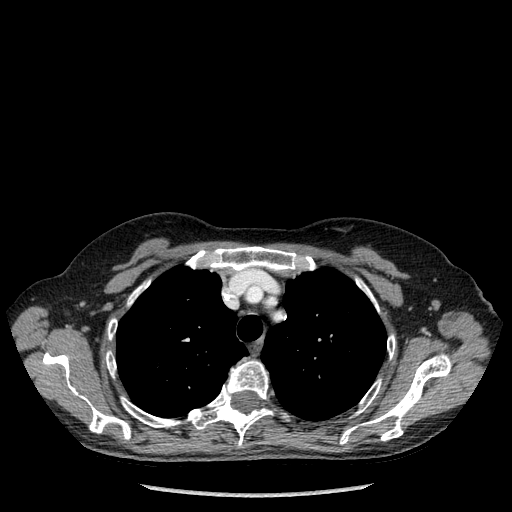

Chest; CT image
11 bone regions appear at l=387, t=334, r=395, b=359; l=340, t=354, r=451, b=444; l=354, t=379, r=381, b=415; l=186, t=360, r=273, b=445; l=120, t=397, r=181, b=427; l=107, t=318, r=117, b=339; l=127, t=280, r=150, b=305; l=186, t=246, r=315, b=274; l=42, t=352, r=130, b=439; l=106, t=351, r=116, b=377; l=356, t=277, r=379, b=311. 2 lung regions are located at l=261, t=267, r=386, b=420; l=116, t=265, r=262, b=417.